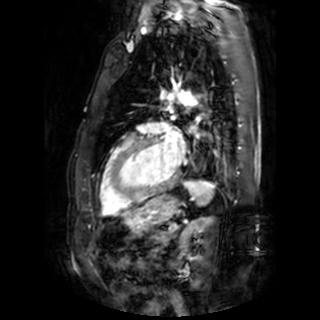
320x320 px | Magnetic resonance | Cardiac
<segmentation>
  <left_atrium>[163,136,184,166]</left_atrium>
</segmentation>